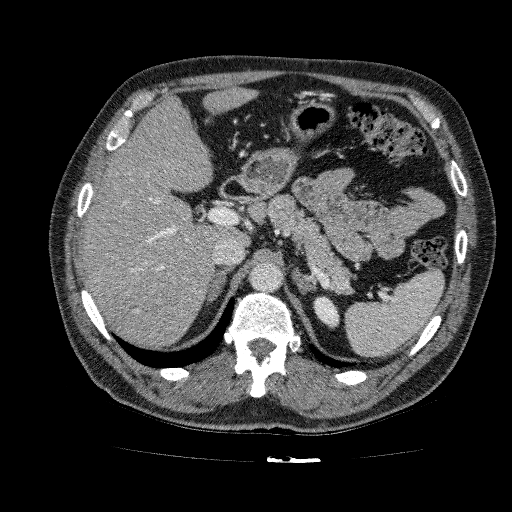
512x512 px | CT image

Liver — 80,95,251,347; 203,87,258,113.
Kidney — 314,297,338,326.